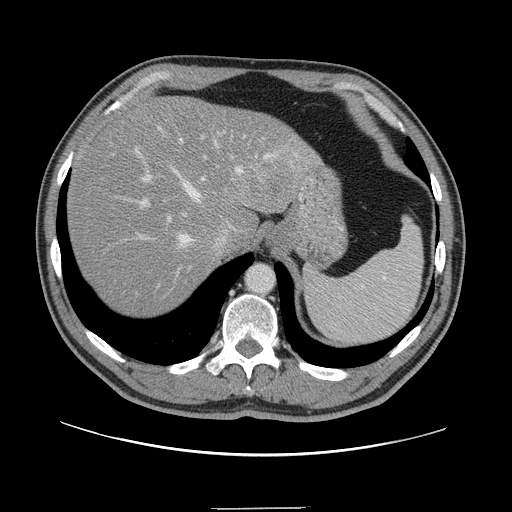 CT image
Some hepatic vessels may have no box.
Liver tumor = bbox=[249, 183, 280, 208].
Largest 15 of 20 hepatic vessel regions = bbox=[219, 132, 224, 135]; bbox=[142, 173, 151, 181]; bbox=[158, 126, 161, 130]; bbox=[202, 178, 205, 180]; bbox=[136, 200, 148, 206]; bbox=[136, 147, 139, 154]; bbox=[184, 183, 200, 200]; bbox=[236, 167, 242, 173]; bbox=[265, 154, 274, 158]; bbox=[168, 217, 171, 220]; bbox=[180, 139, 182, 143]; bbox=[138, 234, 141, 237]; bbox=[179, 235, 191, 247]; bbox=[215, 142, 218, 146]; bbox=[173, 169, 178, 173].